CT slice, Slice 126 of 647
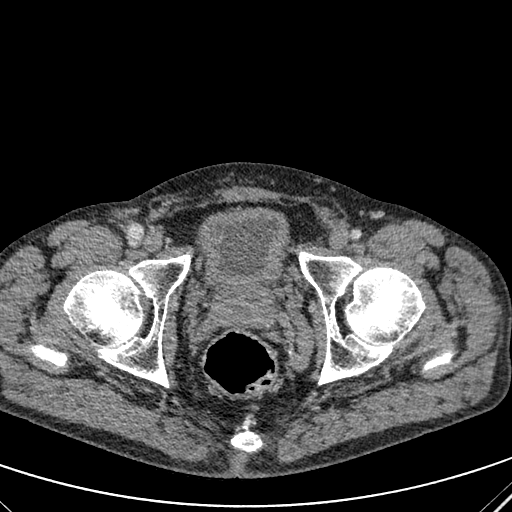 Urinary bladder — [211, 214, 279, 281].